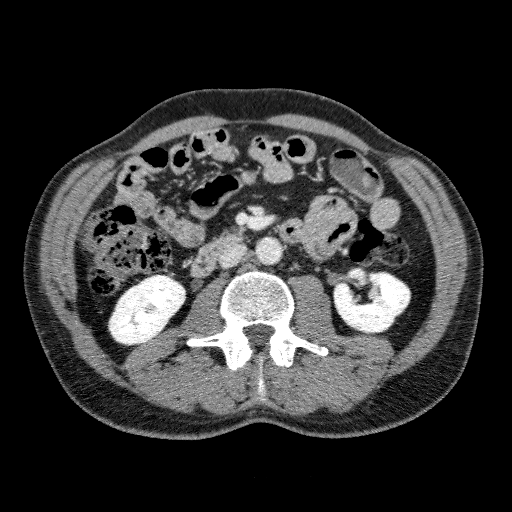

Image size 512x512 | Computed tomography | Abdomen

kidney:
  - bbox(109, 275, 184, 344)
  - bbox(349, 269, 363, 277)
  - bbox(334, 273, 409, 331)